FLAIR MRI.
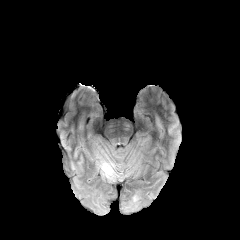
T1-weighted MR.
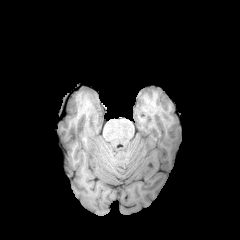
Post-contrast T1-weighted MR.
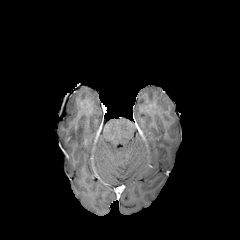
T2-weighted magnetic resonance.
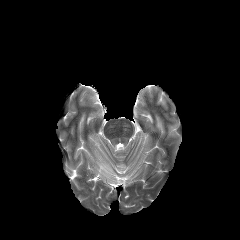
Brain.
edema:
  - bbox(99, 159, 114, 180)